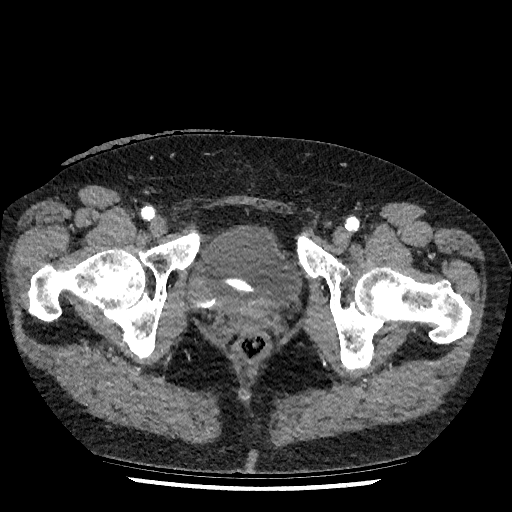
512x512 px | CT scan slice | Lower abdomen

The urinary bladder lies within 191 225 296 319.